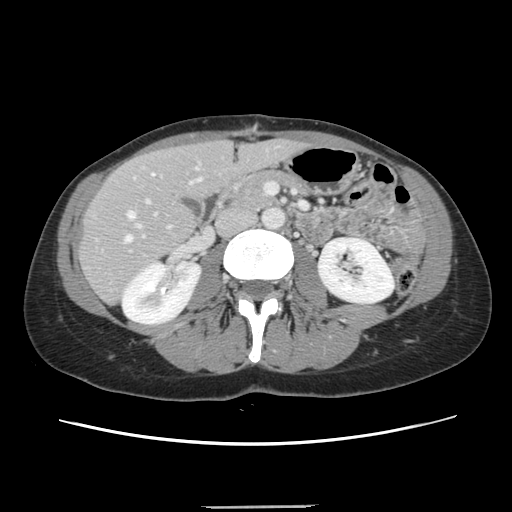 CT image
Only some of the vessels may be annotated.
• hepatic vessel: 167,226,170,227; 125,235,131,241; 196,165,198,169; 136,224,140,226; 146,200,149,202; 152,173,153,175; 127,211,134,218; 189,178,200,183